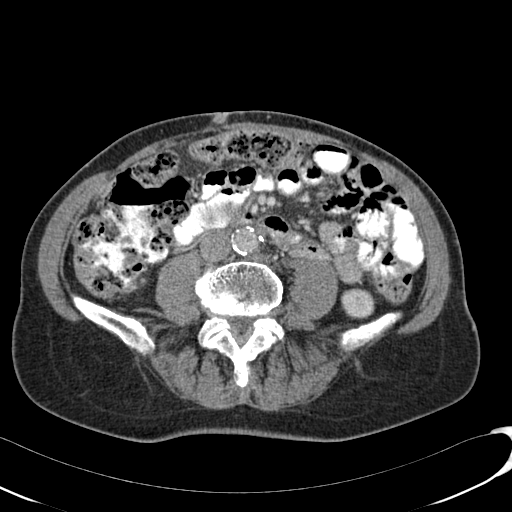 Abdomen. CT.
kidney:
  - box(342, 290, 372, 316)